CT slice | 512x512 px
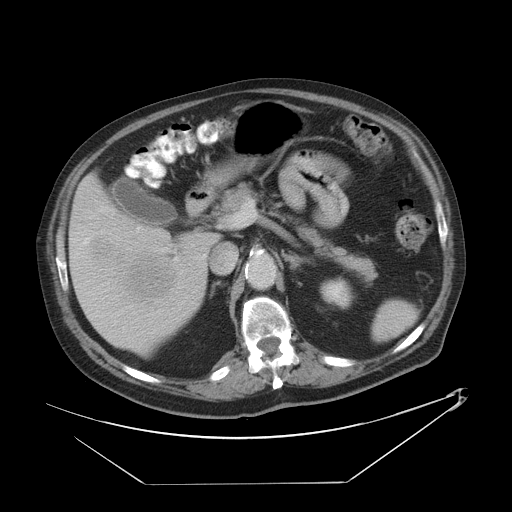
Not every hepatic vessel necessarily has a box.
hepatic_vessel:
  - {"x1": 137, "y1": 226, "x2": 140, "y2": 231}
  - {"x1": 175, "y1": 257, "x2": 178, "y2": 260}
  - {"x1": 192, "y1": 244, "x2": 193, "y2": 246}
  - {"x1": 84, "y1": 238, "x2": 87, "y2": 243}
  - {"x1": 101, "y1": 207, "x2": 114, "y2": 214}
liver_tumor:
  - {"x1": 122, "y1": 255, "x2": 176, "y2": 298}
  - {"x1": 91, "y1": 241, "x2": 108, "y2": 254}